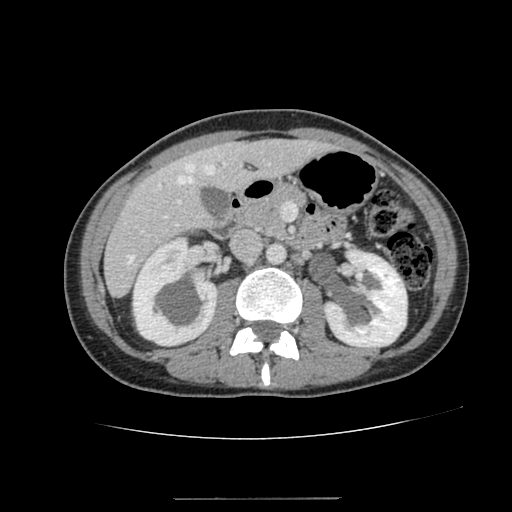 Computed tomography. Abdomen. Image size 512x512. 2 kidney regions appear at left=133, top=238, right=216, bottom=345; left=325, top=250, right=406, bottom=346. The liver is located at left=104, top=138, right=330, bottom=296.